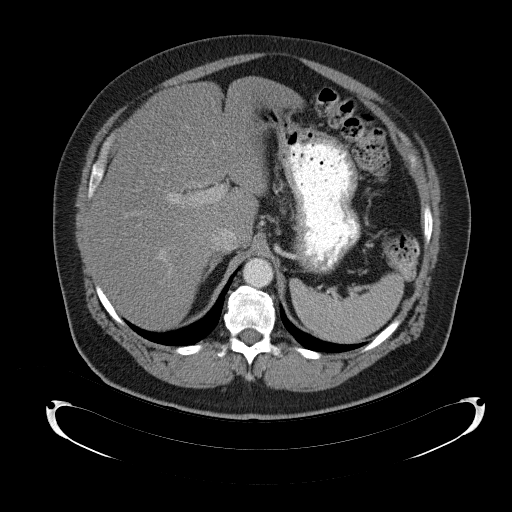 CT slice

{"spleen": ["292, 276, 403, 343"]}